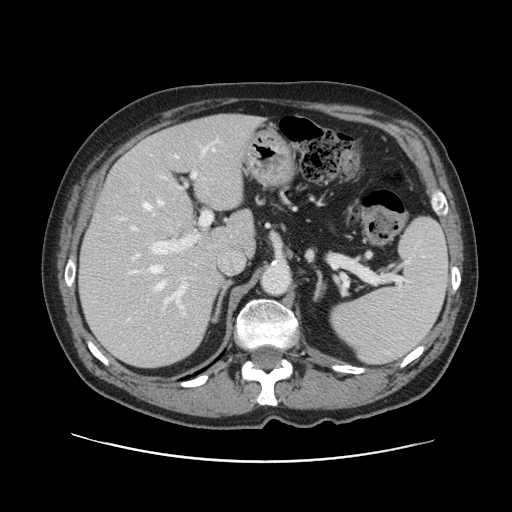 Abdomen; CT scan slice

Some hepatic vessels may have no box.
Principal 15 of 16 hepatic vessel regions: [153,237,192,253], [120,218,123,219], [161,176,164,177], [149,266,161,272], [158,199,162,204], [175,155,177,157], [130,271,136,273], [142,203,150,208], [131,226,135,229], [164,284,186,307], [202,142,214,154], [192,171,195,176], [155,281,164,289], [133,254,139,258], [216,139,217,141].